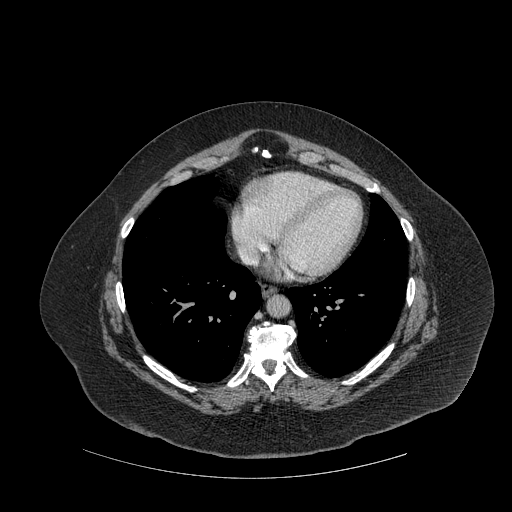

Thorax | CT slice

8 bone regions are bounded by box(262, 150, 270, 157); box(121, 218, 133, 237); box(116, 282, 124, 311); box(143, 356, 196, 391); box(401, 218, 412, 240); box(343, 344, 393, 384); box(407, 278, 414, 305); box(227, 322, 307, 390). 2 lung regions appear at box(287, 194, 406, 376); box(122, 174, 261, 382).